240x240
FLAIR magnetic resonance.
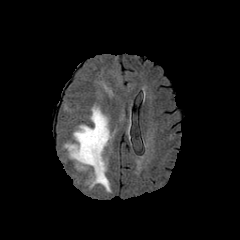
T1-weighted MR.
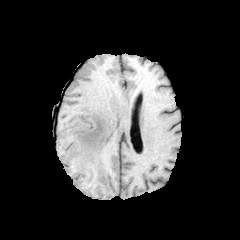
Post-contrast T1-weighted magnetic resonance.
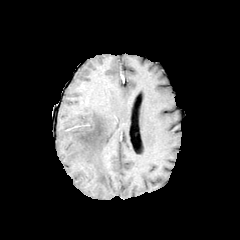
T2-weighted MR image.
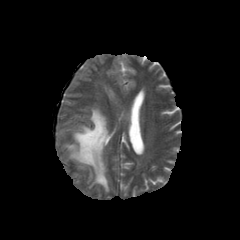
Edema at bbox(63, 106, 112, 192).